Field of view 380x380 mm, Abdomen, Computed tomography

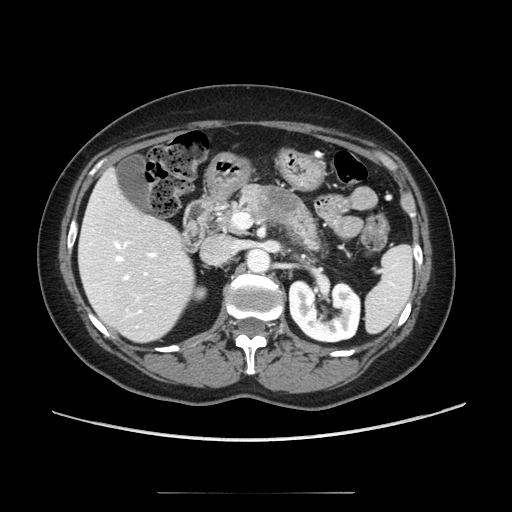
pancreatic_tumor:
  - <bbox>257, 186, 298, 220</bbox>
pancreas:
  - <bbox>237, 185, 274, 220</bbox>
  - <bbox>275, 188, 322, 250</bbox>
  - <bbox>223, 207, 236, 230</bbox>